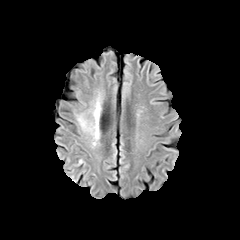
FLAIR MR.
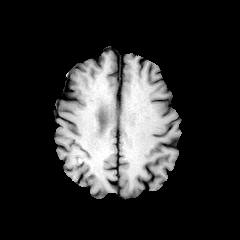
Same slice, T1-weighted MR image.
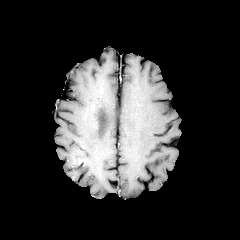
Same slice, post-contrast T1-weighted MRI.
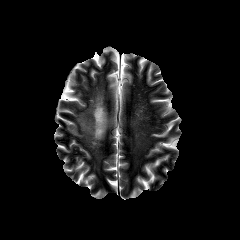
T2-weighted MR image of the same slice.
The edema is at region(76, 91, 101, 147).